240x240 px | Slice 51/155 | Image width 240 mm
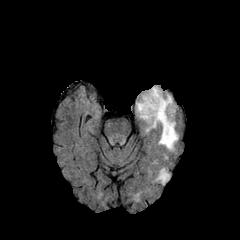
FLAIR magnetic resonance.
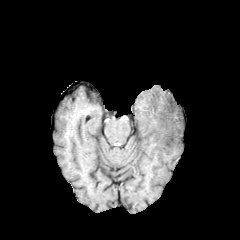
T1-weighted MRI.
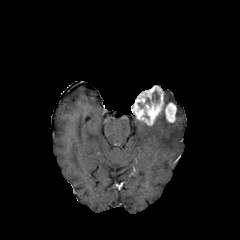
Same slice, post-contrast T1-weighted MR image.
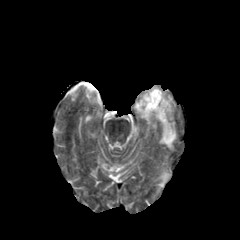
Same slice, T2-weighted MR image.
Segmented structures:
- edema: region(165, 93, 172, 102); region(157, 168, 169, 182); region(151, 116, 178, 151)
- enhancing tumor: region(131, 85, 176, 125)